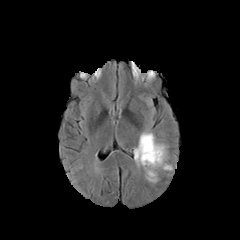
FLAIR MR image.
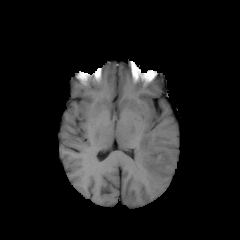
Same slice, T1-weighted magnetic resonance.
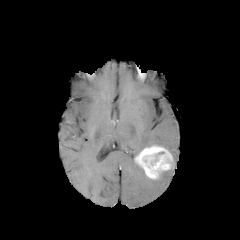
Same slice, post-contrast T1-weighted MRI.
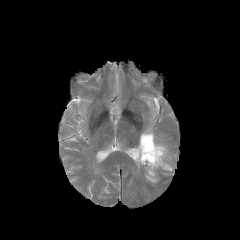
T2-weighted magnetic resonance.
Head.
edema:
  - <bbox>132, 122, 168, 156</bbox>
enhancing_tumor:
  - <bbox>134, 143, 174, 180</bbox>